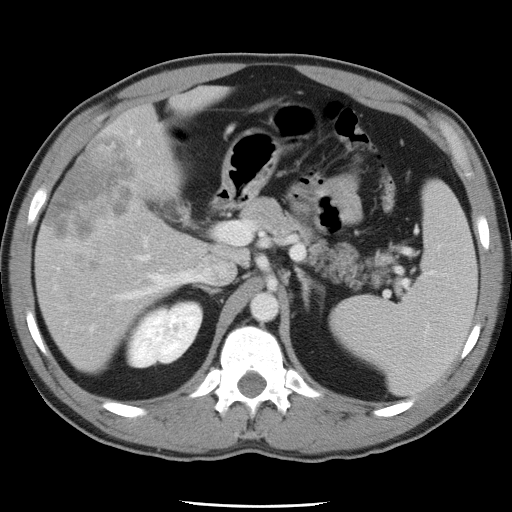
Computed tomography
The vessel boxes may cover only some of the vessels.
Hepatic vessel: bounding box l=137, t=257, r=143, b=259; l=120, t=292, r=139, b=298; l=179, t=272, r=192, b=279; l=151, t=274, r=173, b=286; l=220, t=223, r=250, b=243.